Slice index 95. 240x240. Head.
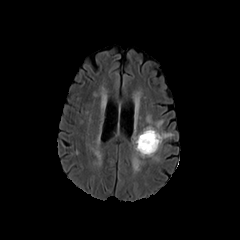
FLAIR MR.
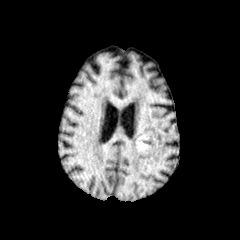
T1-weighted MR image of the same slice.
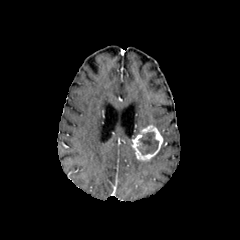
Post-contrast T1-weighted magnetic resonance of the same slice.
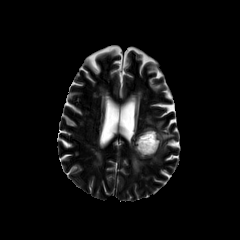
Same slice, T2-weighted MR image.
non-enhancing tumor core: <box>136,131,158,155</box> | edema: <box>161,133,173,140</box>, <box>131,149,144,173</box>, <box>153,120,163,132</box> | enhancing tumor: <box>132,123,163,160</box>